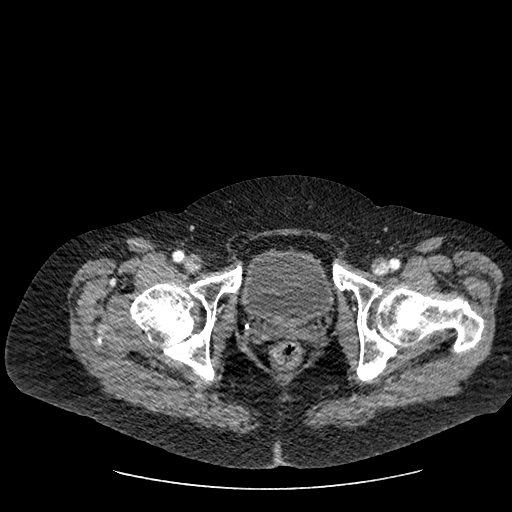 512x512 | Pelvis | Computed tomography
The urinary bladder is bounded by box=[237, 248, 334, 329].